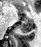
Magnetic resonance. Hippocampus.

{"anterior_hippocampus": ["region(24, 17, 31, 19)"], "posterior_hippocampus": ["region(18, 20, 32, 33)"]}